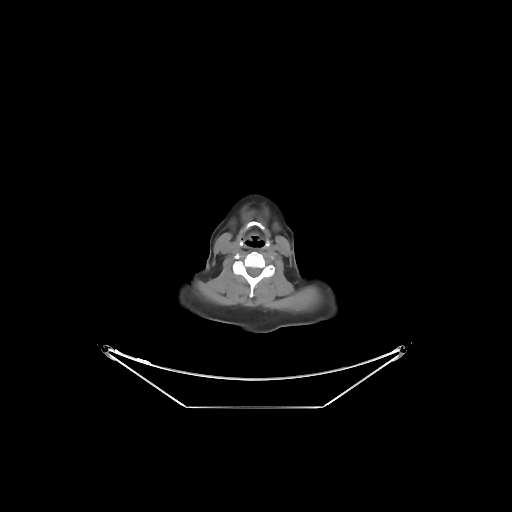

CT scan slice, 512x512 px

{
  "bone": [
    "rect(233, 252, 274, 296)"
  ]
}